FLAIR magnetic resonance.
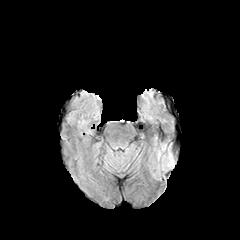
T1-weighted MRI.
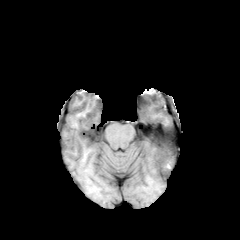
Post-contrast T1-weighted magnetic resonance.
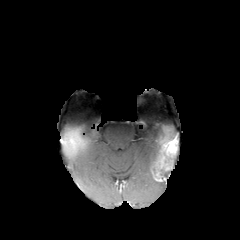
T2-weighted MRI.
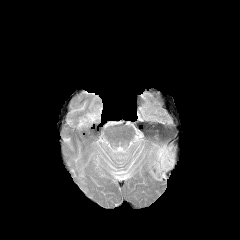
Head
Enhancing tumor = [168,140,177,152].
Non-enhancing tumor core = [153,142,180,181].
Edema = [152,144,166,165].